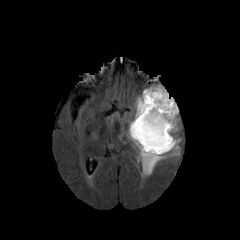
FLAIR MR image.
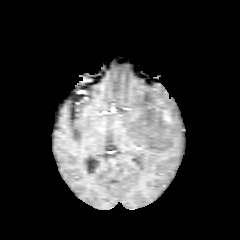
T1-weighted magnetic resonance.
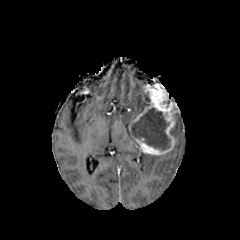
Post-contrast T1-weighted MR image.
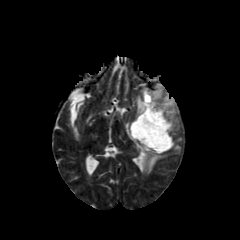
Same slice, T2-weighted magnetic resonance.
Head
Edema = rect(171, 120, 179, 136); rect(133, 91, 142, 120); rect(139, 138, 181, 174).
Enhancing tumor = rect(129, 84, 178, 155).
Non-enhancing tumor core = rect(131, 108, 170, 149); rect(141, 94, 150, 111).